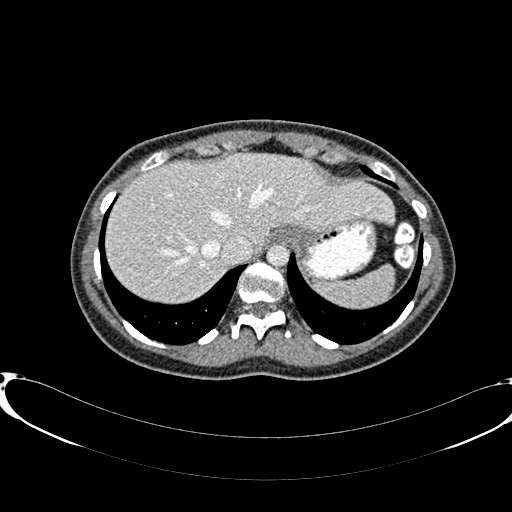

Computed tomography, 512x512 px
liver:
  - 106 153 394 303